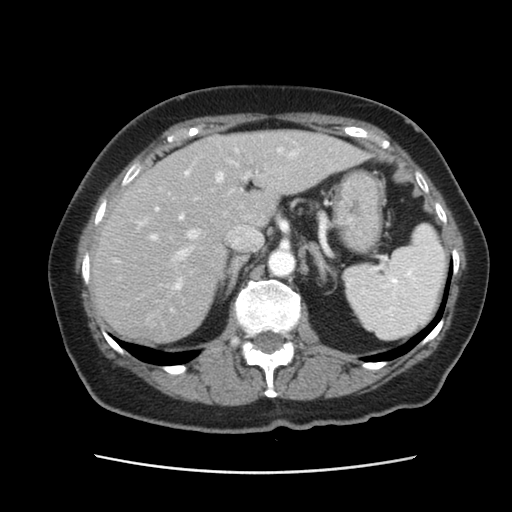
Image size 512x512, CT scan slice
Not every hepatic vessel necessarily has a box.
Hepatic vessel at bbox(185, 171, 188, 175); bbox(179, 215, 184, 219); bbox(244, 173, 250, 179); bbox(216, 173, 223, 181); bbox(136, 221, 145, 227); bbox(156, 208, 158, 210); bbox(175, 280, 182, 289); bbox(188, 230, 197, 238); bbox(226, 224, 262, 247); bbox(175, 249, 188, 260).